CT slice
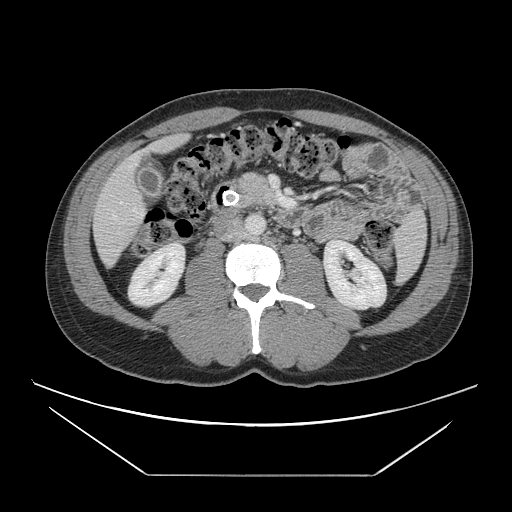

The pancreas appears at box=[240, 173, 267, 204].